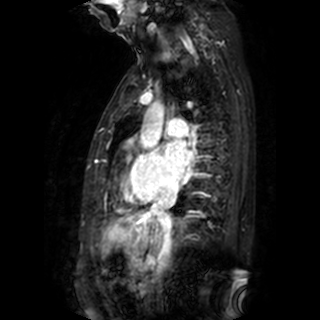

Magnetic resonance; Heart
left_atrium:
  - (left=163, top=140, right=193, bottom=176)